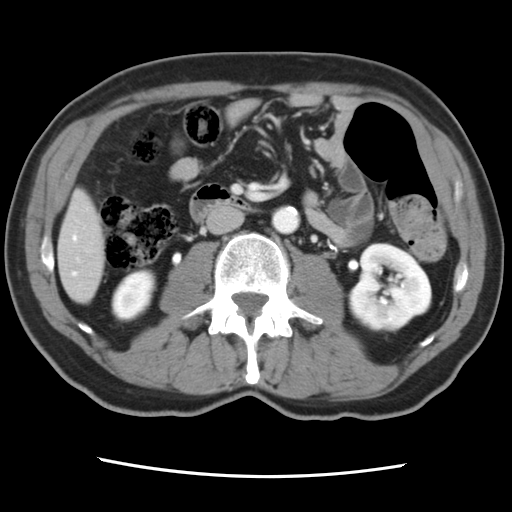
CT scan slice, Liver
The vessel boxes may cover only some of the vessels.
Segmented structures:
- hepatic vessel: <box>73,236,76,239</box>, <box>73,272,76,275</box>